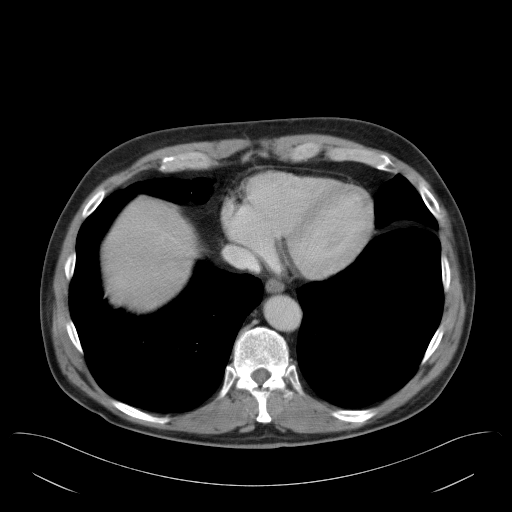 CT slice, Liver
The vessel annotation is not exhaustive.
<segmentation>
  <hepatic_vessel>rect(171, 238, 175, 241)</hepatic_vessel>
</segmentation>